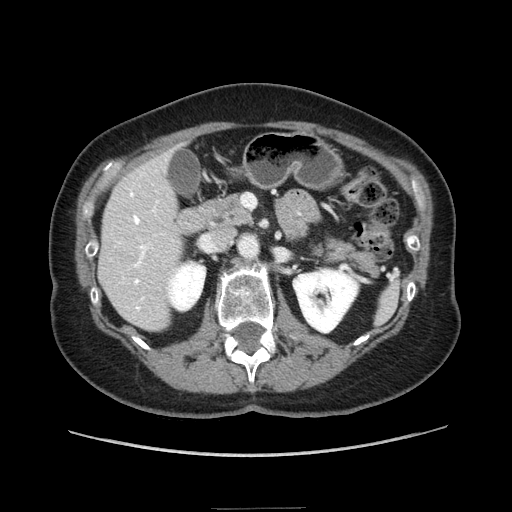

Computed tomography | Abdomen
Findings:
- pancreas: bbox=[204, 196, 252, 226]; bbox=[311, 237, 376, 274]